CT slice | Image size 512x512 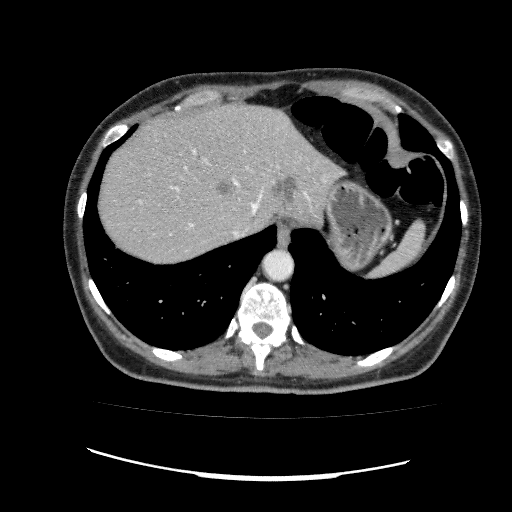
Liver — l=99, t=102, r=346, b=264.
Focal liver lesion — l=217, t=180, r=233, b=196; l=270, t=176, r=297, b=205.